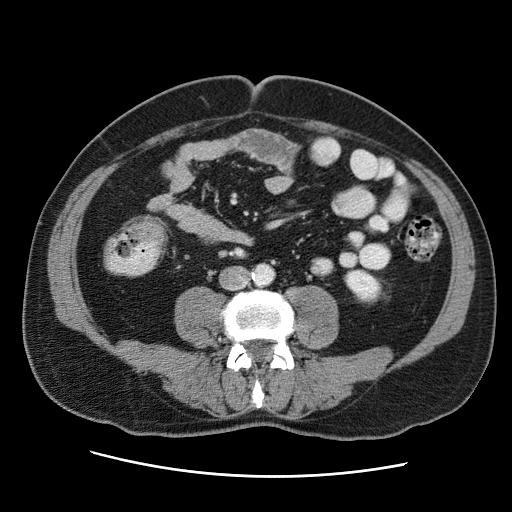 512x512 px. CT slice.
Colon tumor: bounding box (123, 217, 162, 240).